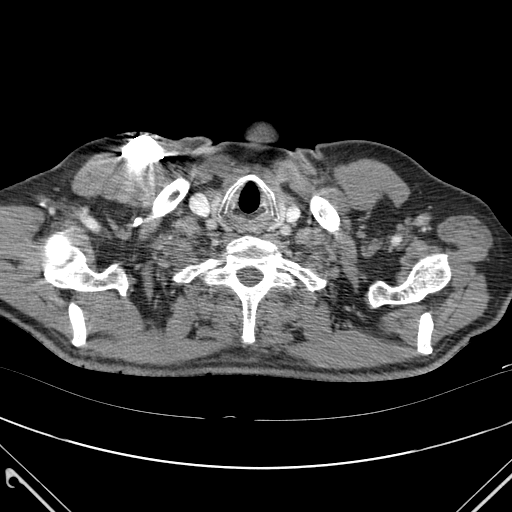
CT image
<segmentation>
  <bone>(46,238,129,297), (150,174,190,217), (311,199,336,228), (371,256,450,305), (171,236,327,342), (68,305,84,344), (417,314,434,353)</bone>
</segmentation>